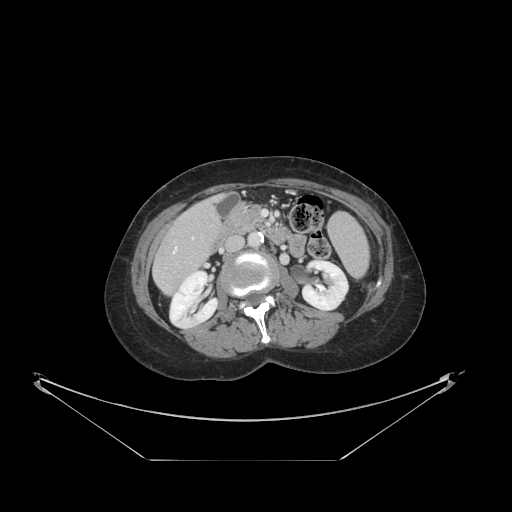
Computed tomography
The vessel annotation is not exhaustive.
2 hepatic vessel regions are bounded by [192,237,193,238], [173,247,176,253].